Slice 38 of 87. CT image.

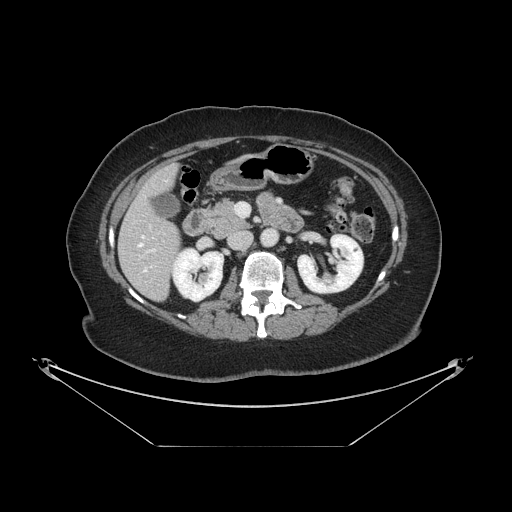 Pancreas at {"x1": 202, "y1": 200, "x2": 249, "y2": 239}.